Slice 433 of 856, Computed tomography, 512x512

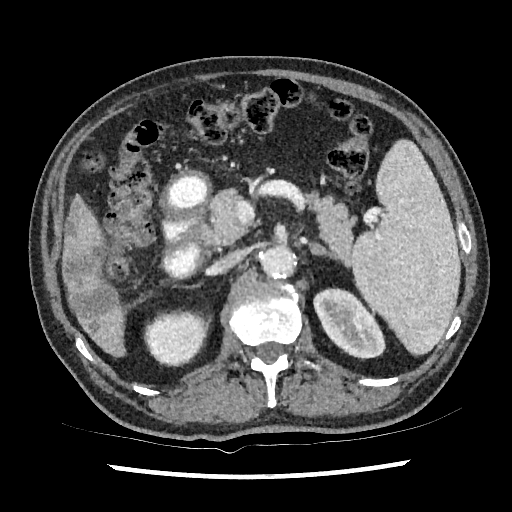
4 focal liver lesion regions are located at [72, 202, 80, 212], [65, 216, 79, 241], [71, 286, 114, 333], [63, 247, 102, 281]. 2 kidney regions appear at [314, 289, 384, 357], [146, 313, 205, 365]. 3 liver regions appear at [64, 195, 105, 261], [77, 292, 125, 355], [65, 274, 114, 301].